FLAIR MRI.
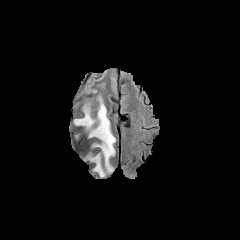
T1-weighted MR.
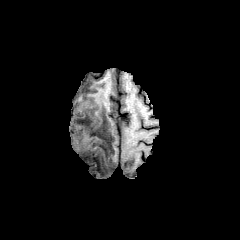
Post-contrast T1-weighted magnetic resonance.
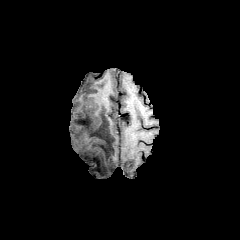
T2-weighted MRI.
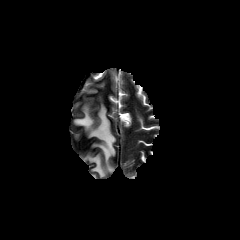
Image size 240x240. Head.
The edema lies within x1=74 y1=99 x2=115 y2=176.